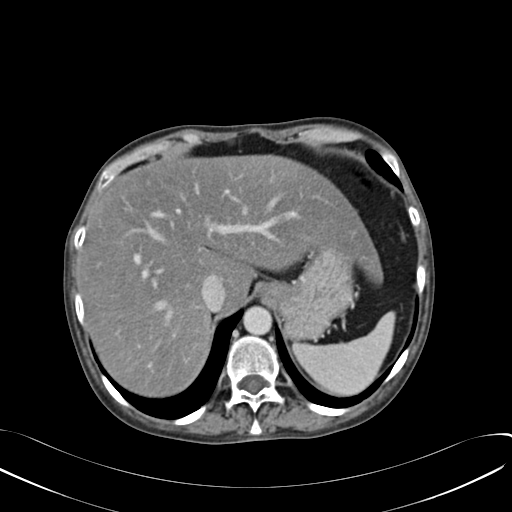
CT scan slice. 512x512 px.
liver: <bbox>81, 154, 382, 396</bbox>